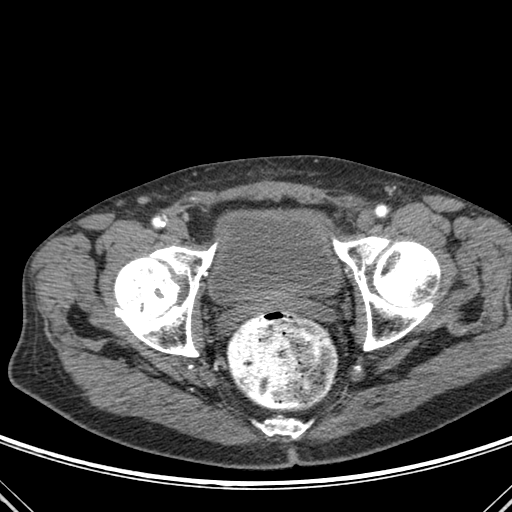
Lower abdomen | CT slice | 512x512 px
urinary_bladder:
  - x1=209, y1=207, x2=345, y2=299
bone:
  - x1=333, y1=231, x2=440, y2=350
  - x1=114, y1=243, x2=216, y2=357
  - x1=256, y1=419, x2=310, y2=438